Image width 240 mm
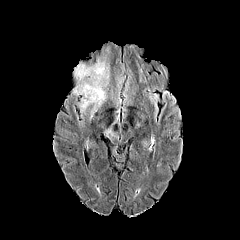
FLAIR MR.
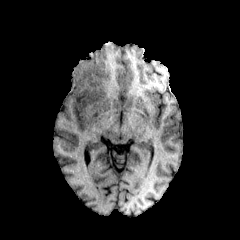
T1-weighted magnetic resonance.
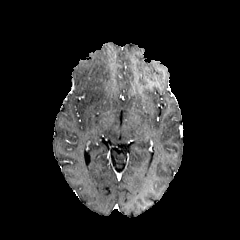
Post-contrast T1-weighted MR of the same slice.
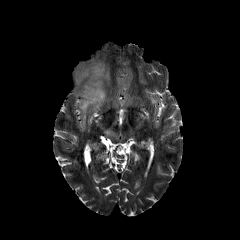
T2-weighted MR image of the same slice.
The edema lies within [73,61,109,118].